CT slice, Slice 464 of 836, 512x512 px
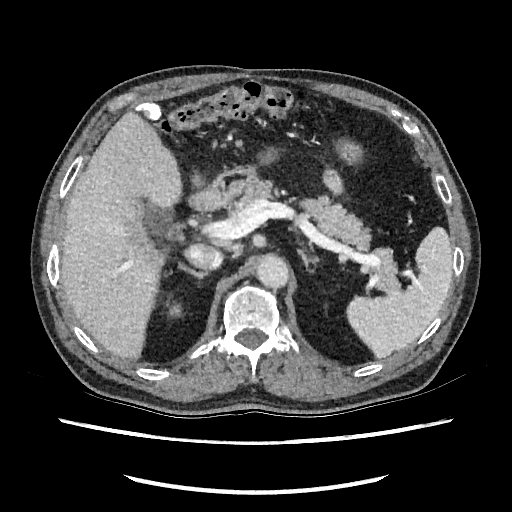

Hepatic lesion: 133:223:161:266.
Liver: 64:114:181:357, 194:176:200:184.
Kidney: 170:305:180:314.